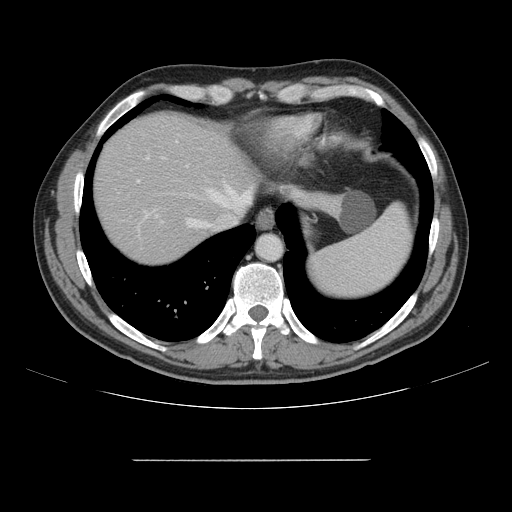
Abdomen, Computed tomography
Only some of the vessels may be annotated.
{
  "hepatic_vessel": [
    "l=144, t=211, r=157, b=218",
    "l=190, t=194, r=197, b=196",
    "l=138, t=225, r=139, b=235",
    "l=137, t=180, r=139, b=181",
    "l=228, t=188, r=233, b=194",
    "l=186, t=165, r=187, b=166",
    "l=187, t=219, r=210, b=227",
    "l=146, t=156, r=148, b=159",
    "l=161, t=157, r=164, b=158",
    "l=244, t=190, r=249, b=194",
    "l=208, t=189, r=224, b=203"
  ]
}